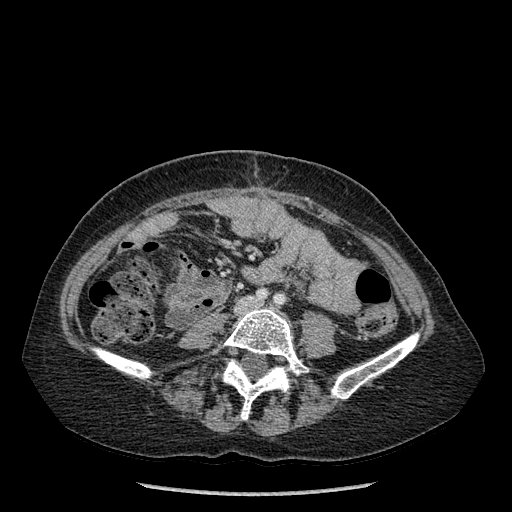
Image size 512x512 | CT image
Bone = 331 332 419 399, 222 307 308 419, 92 348 152 379.